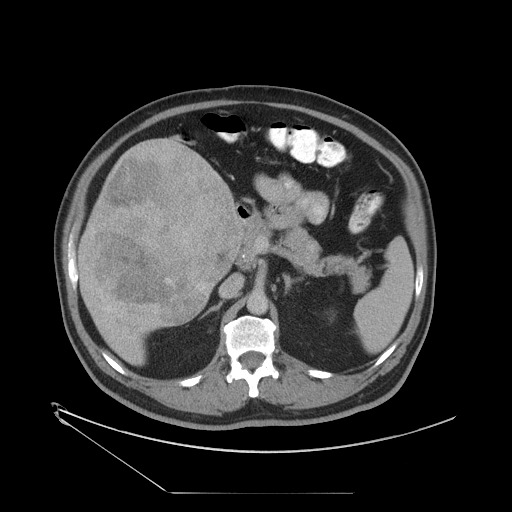 512x512 px, CT
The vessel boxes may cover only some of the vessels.
Liver tumor at (91,145,243,324).
Hepatic vessel at (141,306,149,309), (109,337,113,340), (122,335,124,337), (103,306,116,311), (97,288,102,296), (123,327,128,330), (118,305,127,318), (138,317,139,319), (158,319,160,322), (200,283,206,289), (117,330,119,331), (128,336,134,338).